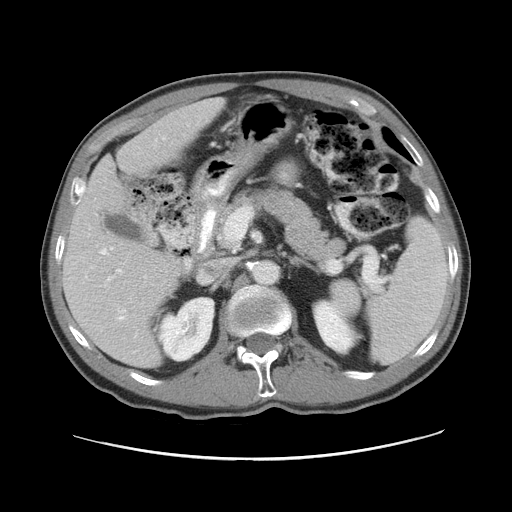

Liver | CT | Image size 512x512

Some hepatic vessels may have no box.
{
  "hepatic_vessel": [
    "100 249 107 254",
    "110 247 112 249",
    "85 272 86 276",
    "135 333 136 335",
    "118 309 124 319",
    "104 276 113 285",
    "116 270 121 272"
  ]
}